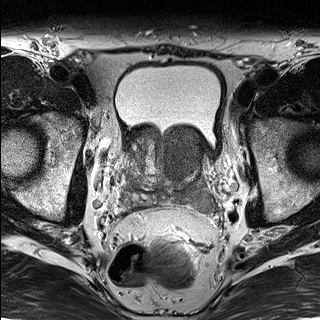
T2-weighted MRI.
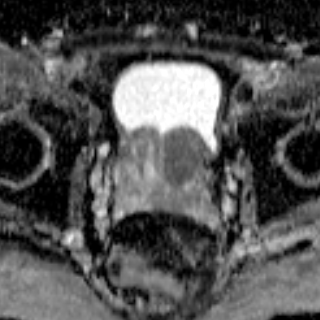
Same slice, ADC MR.
320x320; Prostate
{"prostate_transition_zone": ["left=126, top=126, right=199, bottom=190"]}